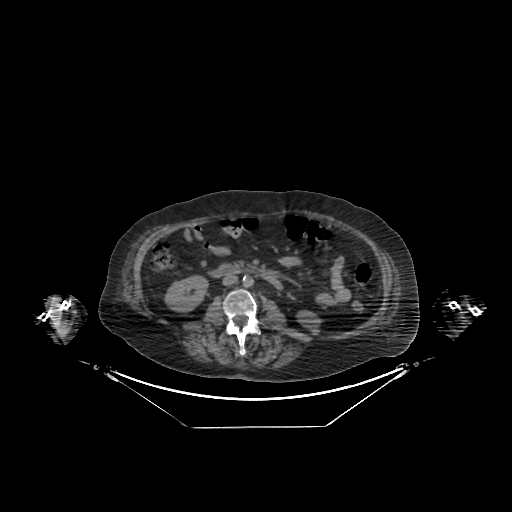

512x512; Abdomen; CT scan slice
Segmented structures:
* kidney: x1=164, y1=275, x2=208, y2=311; x1=296, y1=310, x2=321, y2=334